MRI slice

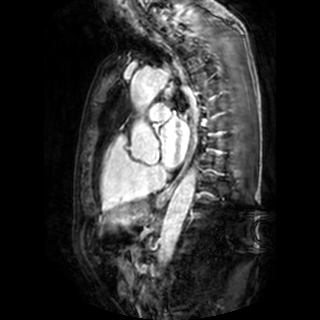
Left atrium: bounding box region(160, 116, 189, 167).